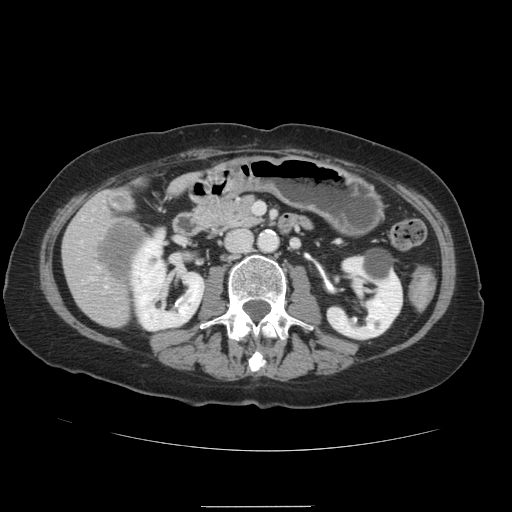
CT image. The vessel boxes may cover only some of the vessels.
liver_tumor:
  - (98, 220, 143, 286)